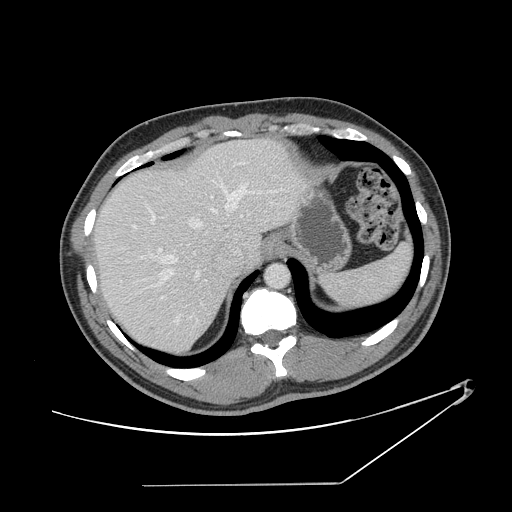 CT slice, Liver
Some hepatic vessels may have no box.
The principal 15 hepatic vessel regions (of 19) appear at [x1=148, y1=208, x2=154, y2=223], [x1=189, y1=218, x2=201, y2=227], [x1=212, y1=209, x2=216, y2=212], [x1=269, y1=190, x2=279, y2=192], [x1=240, y1=161, x2=245, y2=163], [x1=216, y1=182, x2=266, y2=209], [x1=158, y1=249, x2=161, y2=255], [x1=233, y1=164, x2=235, y2=166], [x1=158, y1=268, x2=173, y2=283], [x1=161, y1=296, x2=163, y2=298], [x1=211, y1=196, x2=212, y2=198], [x1=196, y1=269, x2=199, y2=276], [x1=174, y1=314, x2=180, y2=322], [x1=161, y1=255, x2=177, y2=264], [x1=189, y1=316, x2=191, y2=318].